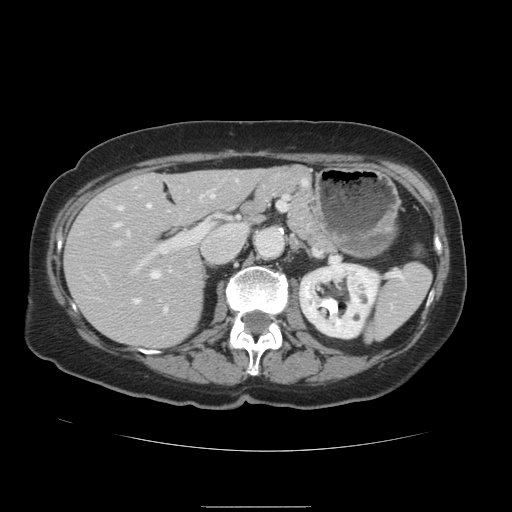

Image size 512x512; CT slice

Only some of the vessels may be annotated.
15 hepatic vessel regions are bounded by (left=116, top=206, right=122, bottom=209), (left=235, top=179, right=236, bottom=181), (left=200, top=195, right=203, bottom=198), (left=133, top=266, right=138, bottom=271), (left=146, top=203, right=150, bottom=207), (left=139, top=255, right=150, bottom=265), (left=170, top=241, right=181, bottom=245), (left=114, top=223, right=119, bottom=226), (left=158, top=246, right=169, bottom=253), (left=207, top=190, right=213, bottom=197), (left=150, top=271, right=158, bottom=278), (left=132, top=299, right=137, bottom=303), (left=113, top=242, right=118, bottom=244), (left=127, top=231, right=128, bottom=233), (left=163, top=308, right=166, bottom=312).